CT. Slice 588/896. Liver. 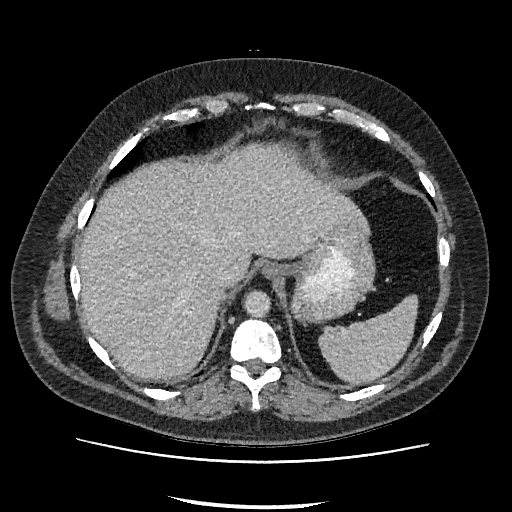
liver:
  - 80:148:369:378